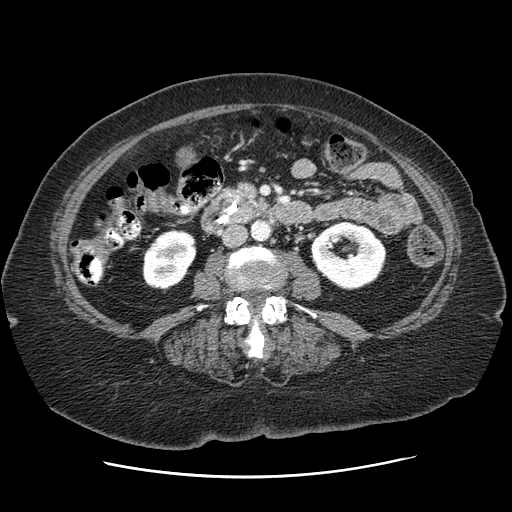 Abdomen; CT scan slice
{
  "pancreas": [
    "x1=234, y1=179, x2=258, y2=201"
  ]
}